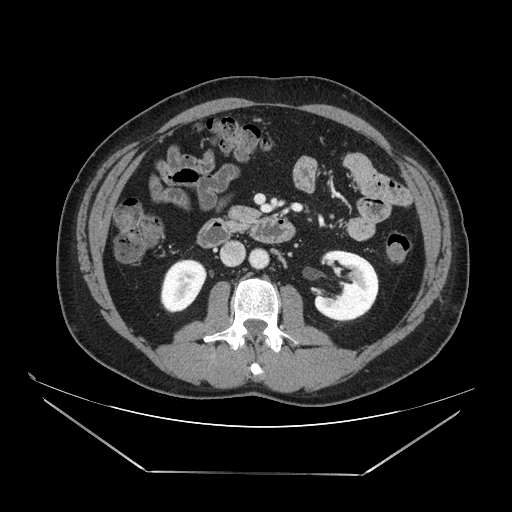 CT; 512x512 px

pancreas:
  - x1=227 y1=205 x2=259 y2=225